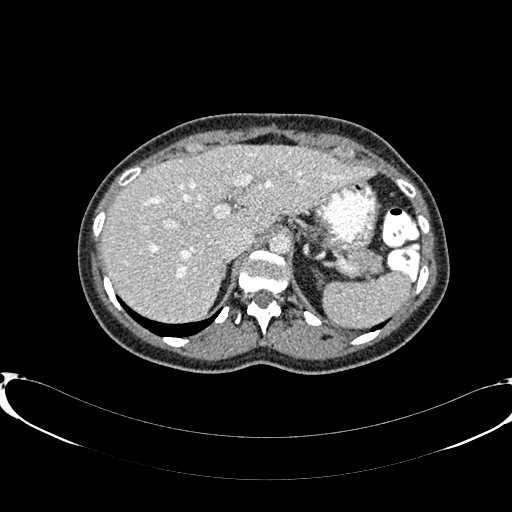
CT | Abdomen
<segmentation>
  <liver>(left=101, top=145, right=375, bottom=320)</liver>
</segmentation>